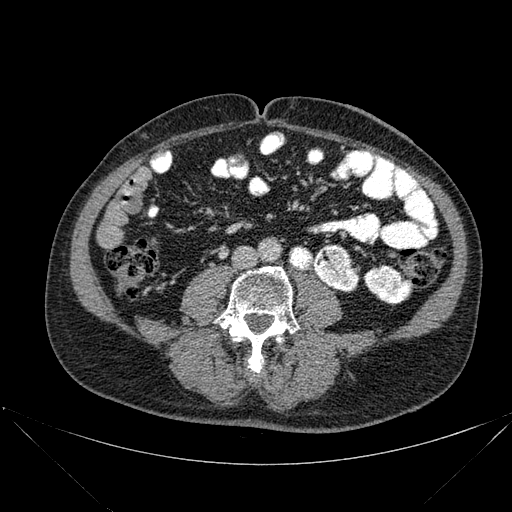
CT scan slice. 512x512 px. <segmentation>
  <bone>box(215, 266, 298, 376)</bone>
</segmentation>